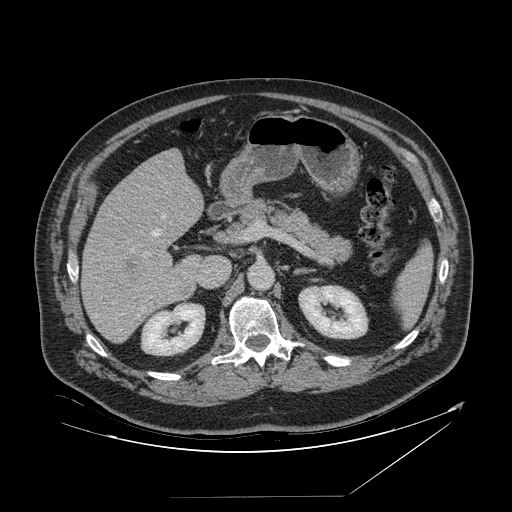

Abdomen. CT image.

spleen: x1=392, y1=247, x2=432, y2=328